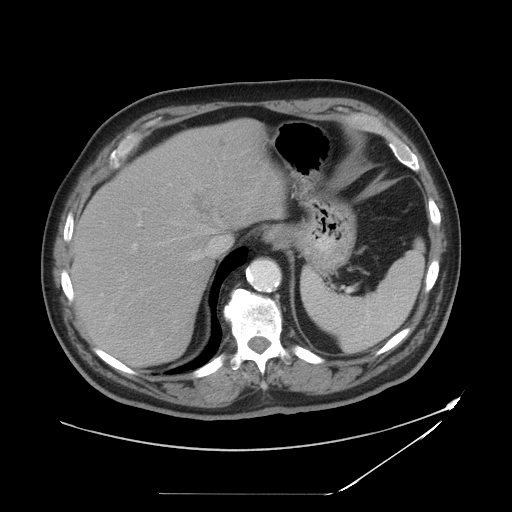 CT.

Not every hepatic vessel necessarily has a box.
Liver tumor at 194:195:212:215.
Hepatic vessel at 118:279:123:280, 189:250:206:260, 140:287:151:296, 103:222:105:226, 216:219:222:226, 151:329:153:335, 120:286:123:288, 101:294:102:295, 207:159:208:161, 131:243:136:253, 137:208:145:226, 125:274:126:276, 157:225:215:245, 174:222:181:225.